Slice 17 of 39; CT slice 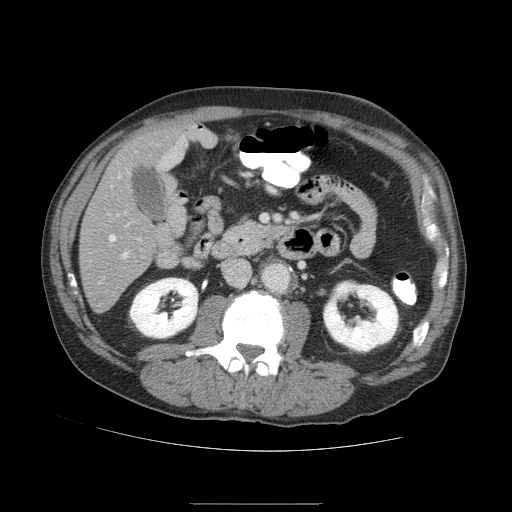

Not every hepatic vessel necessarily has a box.
Findings:
• hepatic vessel: {"x1": 125, "y1": 223, "x2": 129, "y2": 226}, {"x1": 122, "y1": 252, "x2": 127, "y2": 258}, {"x1": 124, "y1": 212, "x2": 125, "y2": 213}, {"x1": 110, "y1": 235, "x2": 115, "y2": 241}, {"x1": 138, "y1": 238, "x2": 140, "y2": 240}, {"x1": 118, "y1": 175, "x2": 120, "y2": 177}